CT. Abdomen. 512x512 px. 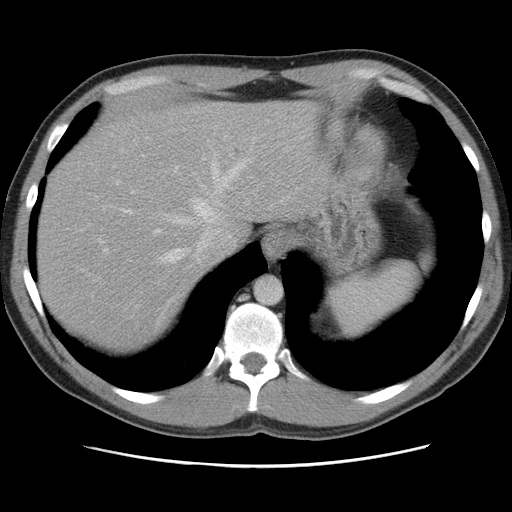
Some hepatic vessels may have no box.
hepatic_vessel:
  - <bbox>104, 249, 107, 252</bbox>
  - <bbox>191, 199, 206, 215</bbox>
  - <bbox>98, 239, 102, 242</bbox>
  - <bbox>162, 248, 189, 262</bbox>
  - <bbox>212, 159, 251, 191</bbox>
  - <bbox>154, 229, 161, 233</bbox>
  - <bbox>167, 215, 195, 226</bbox>
  - <bbox>116, 181, 119, 184</bbox>
  - <bbox>224, 136, 226, 137</bbox>
  - <bbox>211, 195, 212, 196</bbox>
  - <bbox>216, 201, 221, 205</bbox>
  - <bbox>121, 209, 132, 213</bbox>
  - <bbox>195, 255, 197, 257</bbox>
  - <bbox>203, 158, 205, 159</bbox>